FLAIR MRI.
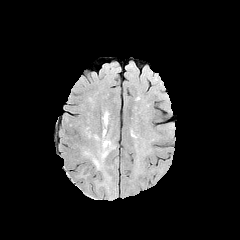
T1-weighted MR.
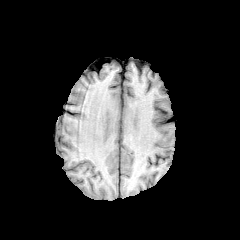
Post-contrast T1-weighted magnetic resonance.
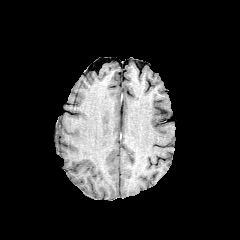
T2-weighted MR image.
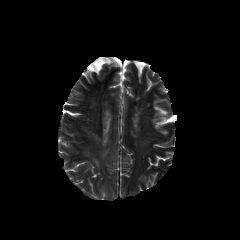
240x240
<segmentation>
  <edema>left=101, top=111, right=110, bottom=158</edema>
</segmentation>